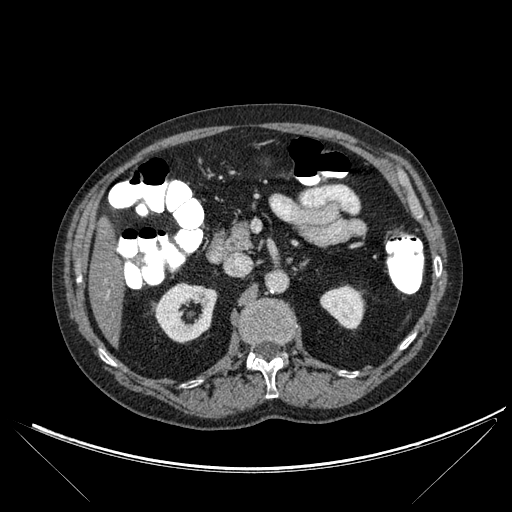

CT scan slice
{
  "liver": [
    "(x1=89, y1=220, x2=128, y2=344)"
  ],
  "bone": [
    "(x1=247, y1=353, x2=286, y2=398)",
    "(x1=100, y1=351, x2=115, y2=365)",
    "(x1=240, y1=300, x2=296, y2=344)",
    "(x1=434, y1=256, x2=441, y2=276)",
    "(x1=400, y1=334, x2=415, y2=349)",
    "(x1=340, y1=371, x2=357, y2=377)",
    "(x1=185, y1=381, x2=199, y2=387)"
  ],
  "kidney": [
    "(x1=320, y1=286, x2=363, y2=328)",
    "(x1=156, y1=283, x2=216, y2=341)"
  ]
}